FLAIR MR.
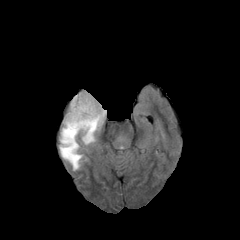
T1-weighted MR image.
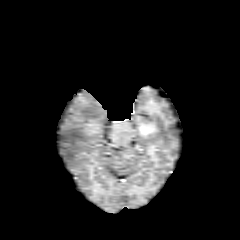
Post-contrast T1-weighted MR.
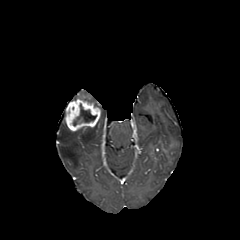
T2-weighted MR.
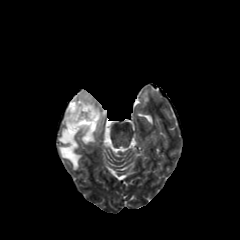
240x240
Edema: bounding box rect(59, 108, 106, 170).
Enhancing tumor: bounding box rect(63, 90, 100, 131).
Non-enhancing tumor core: bounding box rect(73, 106, 96, 126).